FLAIR MR.
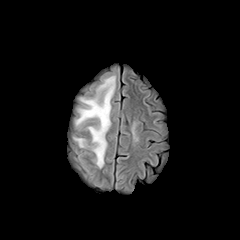
T1-weighted MRI.
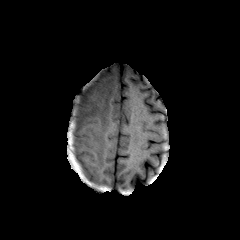
Post-contrast T1-weighted MRI.
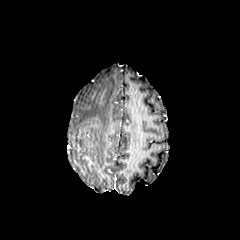
T2-weighted magnetic resonance.
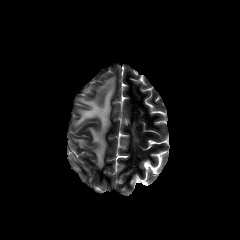
Image size 240x240. Head.
edema:
  - <box>76,76,115,167</box>
  - <box>76,138,84,147</box>